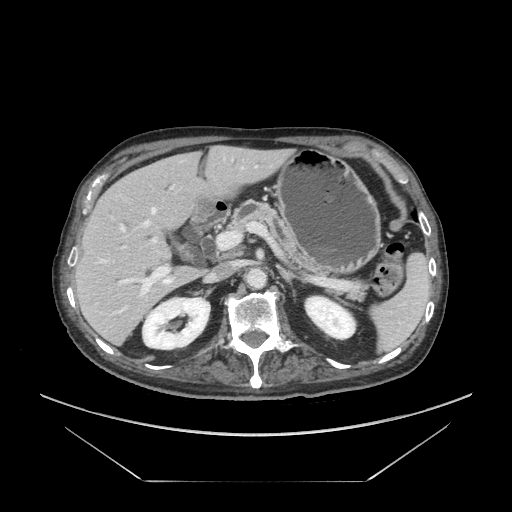
CT scan slice. Abdomen. <segmentation>
  <pancreas>(left=230, top=200, right=325, bottom=274)</pancreas>
</segmentation>